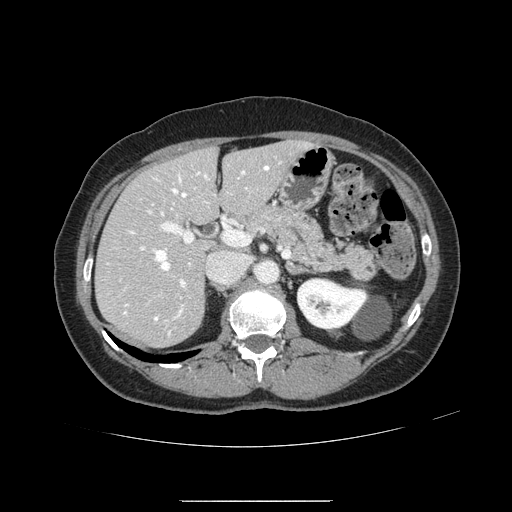

CT image
The pancreas lies within (234,204,376,281).